CT image | Abdomen 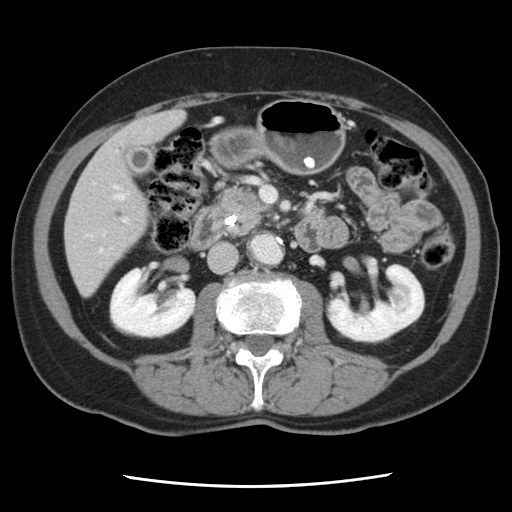 Pancreatic tumor — 218,187,265,236.
Pancreas — 215,190,225,229.